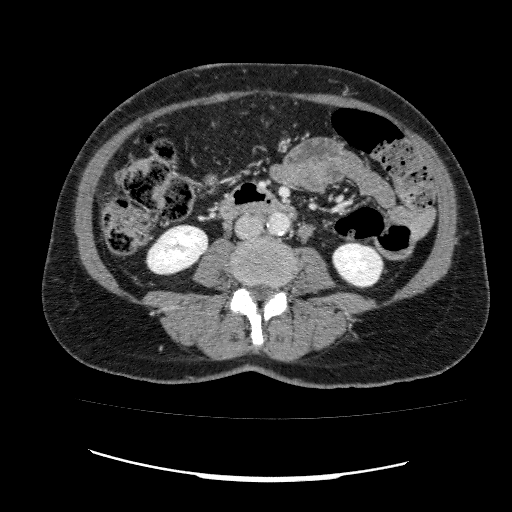
Abdomen, CT slice

Segmented structures:
* kidney: 147 226 206 273, 334 244 381 285